Slice 597 of 647, CT scan slice
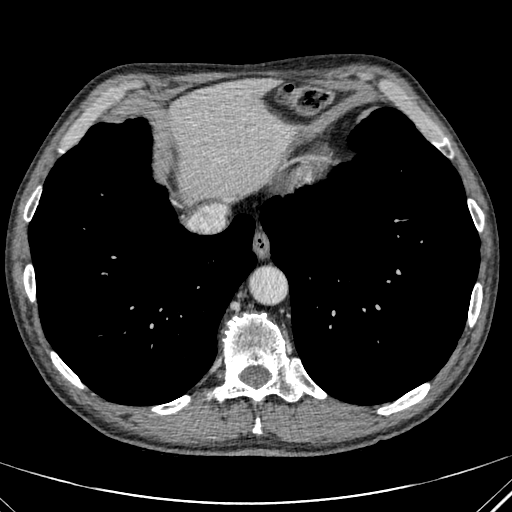

The liver is bounded by rect(169, 79, 292, 195).